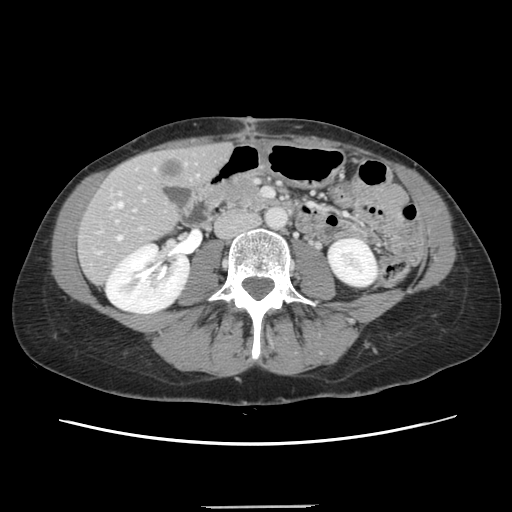

CT; Abdomen
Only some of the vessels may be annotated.
The liver tumor is bounded by x1=161 y1=159 x2=182 y2=177. 7 hepatic vessel regions are located at x1=139 y1=228 x2=142 y2=229, x1=110 y1=202 x2=122 y2=208, x1=96 y1=251 x2=100 y2=253, x1=115 y1=220 x2=117 y2=221, x1=118 y1=192 x2=121 y2=193, x1=117 y1=236 x2=121 y2=239, x1=133 y1=209 x2=135 y2=210.